Abdomen, Slice 71/99, CT, Image width 410 mm 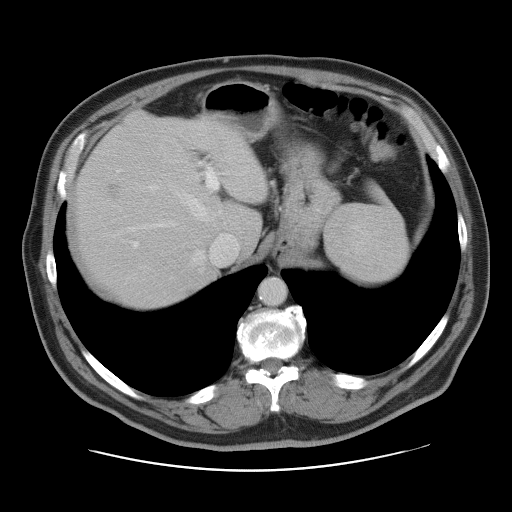

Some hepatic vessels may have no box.
2 liver tumor regions are located at 184,285,197,294; 102,179,127,198. 8 hepatic vessel regions appear at 148,184,160,190; 197,162,200,164; 133,241,137,246; 205,168,226,190; 195,234,238,265; 196,173,198,175; 200,269,201,270; 175,189,210,220.